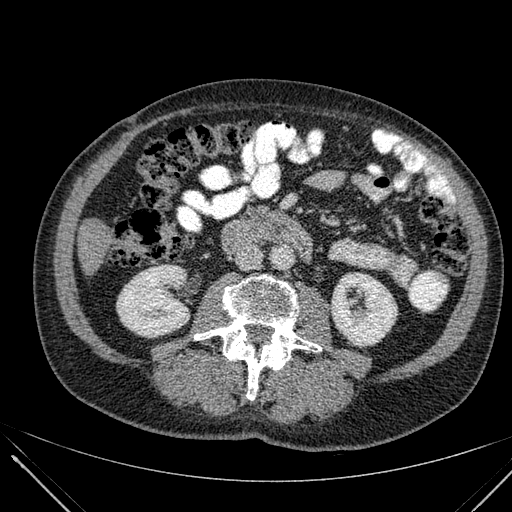 CT slice
The liver appears at (78,217,113,272). 2 kidney regions appear at (332,273,396,345), (117,265,188,336).